Computed tomography | Field of view 472x472 mm | Slice index 37 | Liver

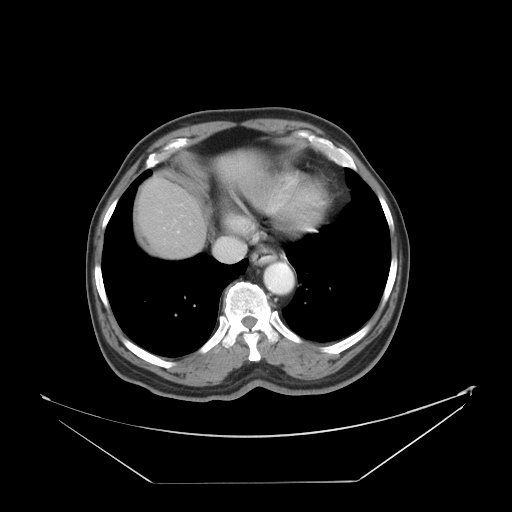
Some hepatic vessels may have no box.
2 hepatic vessel regions are located at {"x1": 177, "y1": 231, "x2": 179, "y2": 232}, {"x1": 160, "y1": 210, "x2": 161, "y2": 212}.